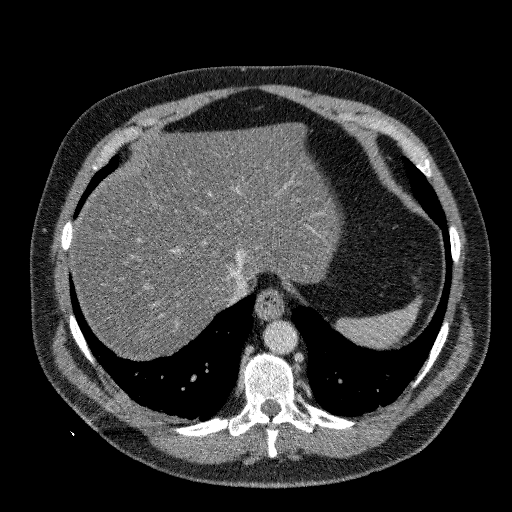

Computed tomography.

Liver — x1=69, y1=122, x2=336, y2=358.